Field of view 373x373 mm; CT slice; Abdomen
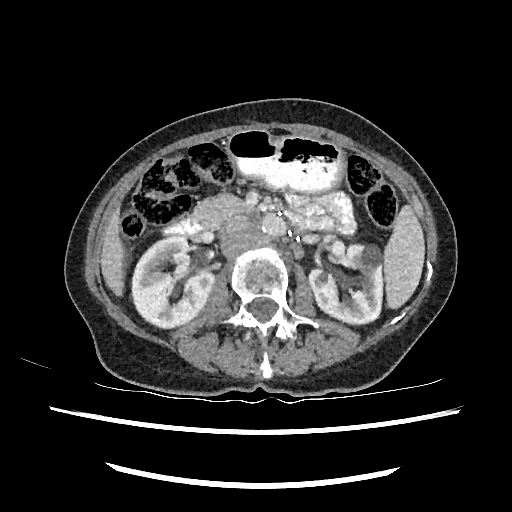

liver: region(101, 208, 122, 294) | kidney: region(309, 244, 383, 323); region(132, 237, 213, 327)